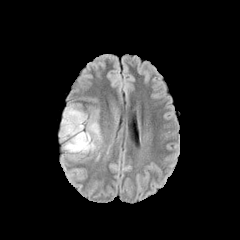
FLAIR magnetic resonance.
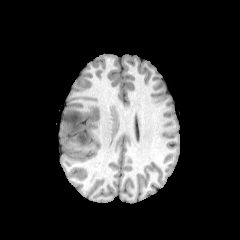
Same slice, T1-weighted MR.
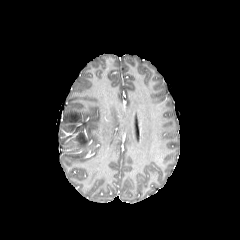
Post-contrast T1-weighted magnetic resonance of the same slice.
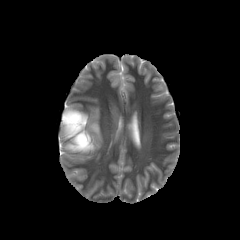
Same slice, T2-weighted MR.
Head
Non-enhancing tumor core at 62:110:93:153.
Edema at 60:129:75:150, 68:148:88:155, 62:104:101:154.